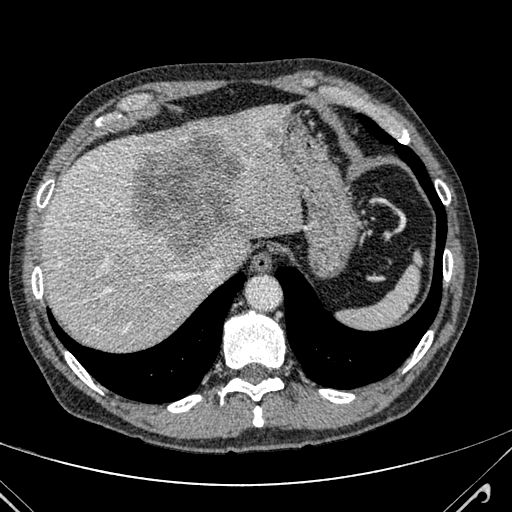

CT image, Abdomen
<segmentation>
  <liver_lesion>x1=266 y1=128 x2=279 y2=143, x1=131 y1=132 x2=257 y2=261</liver_lesion>
  <liver>x1=43 y1=106 x2=302 y2=348</liver>
</segmentation>